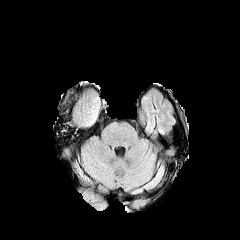
FLAIR MRI.
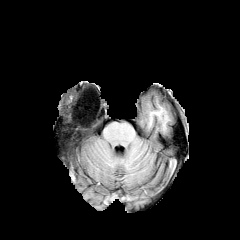
T1-weighted magnetic resonance.
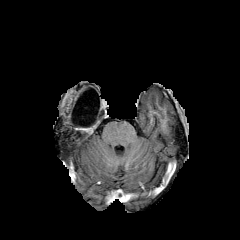
Post-contrast T1-weighted MR image.
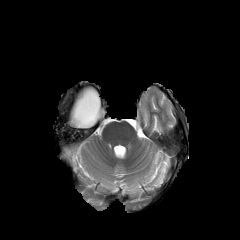
T2-weighted MRI.
Brain
{"non-enhancing_tumor_core": ["region(77, 95, 99, 125)"]}